CT slice. Abdomen.

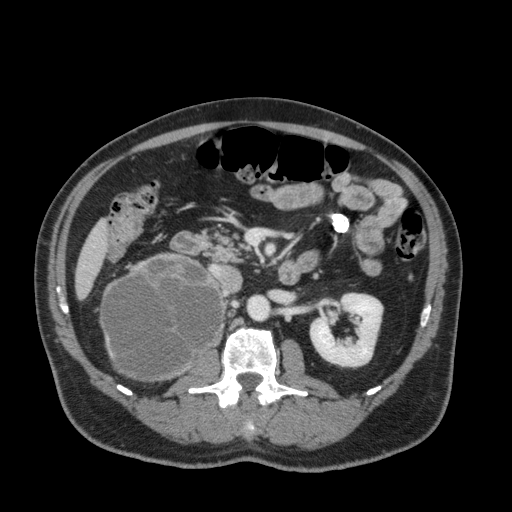
<segmentation>
  <kidney>x1=311 y1=294 x2=382 y2=366</kidney>
  <liver>x1=77 y1=220 x2=107 y2=296</liver>
</segmentation>